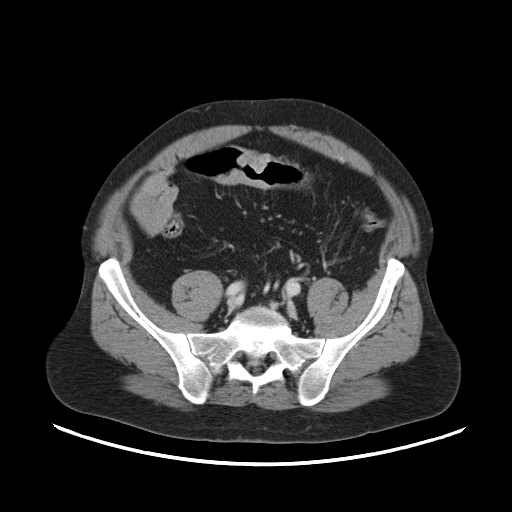 CT slice

{
  "colon_tumor": [
    "(left=217, top=170, right=267, bottom=187)",
    "(left=237, top=151, right=269, bottom=172)"
  ]
}